CT scan slice, Liver, Slice 492 of 836
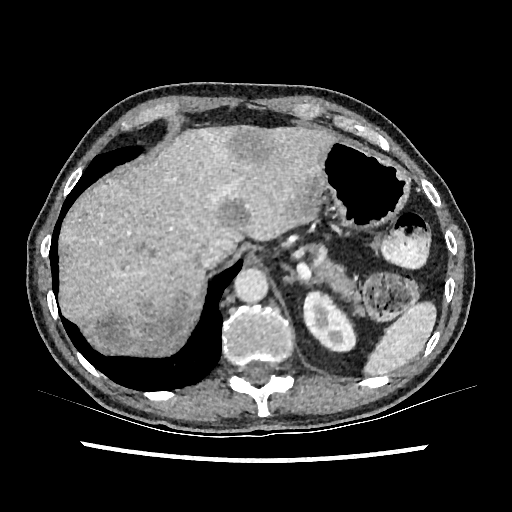 The kidney appears at x1=304 y1=292 x2=354 y2=350. 6 hepatic lesion regions are bounded by x1=226 y1=126 x2=277 y2=165, x1=62 y1=247 x2=71 y2=260, x1=213 y1=196 x2=251 y2=230, x1=80 y1=290 x2=200 y2=355, x1=287 y1=171 x2=321 y2=222, x1=135 y1=242 x2=145 y2=251. 2 liver regions are located at x1=61 y1=125 x2=336 y2=324, x1=109 y1=334 x2=187 y2=357.